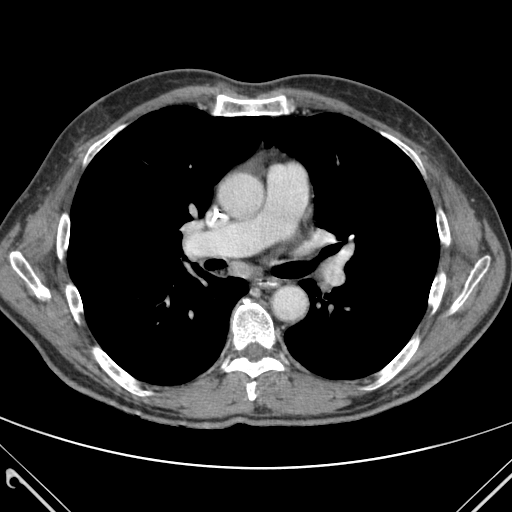

Chest | CT
<segmentation>
  <lung>[67, 106, 439, 385]</lung>
  <bone>[214, 95, 293, 115], [233, 299, 274, 349], [222, 357, 283, 377], [94, 348, 149, 395], [383, 133, 420, 162], [10, 252, 50, 297], [451, 256, 489, 312], [57, 214, 69, 258], [429, 274, 445, 311], [247, 382, 255, 399], [66, 285, 82, 321], [437, 211, 449, 244], [376, 339, 418, 386], [84, 126, 124, 161]</bone>
</segmentation>